FLAIR MRI.
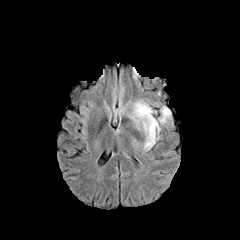
T1-weighted magnetic resonance.
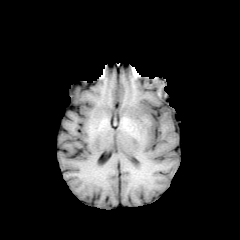
Post-contrast T1-weighted MR image.
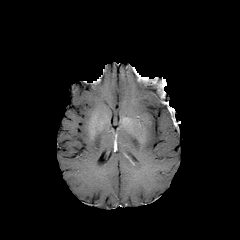
T2-weighted MR image.
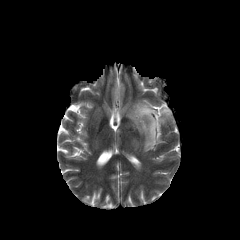
The edema appears at (124,99,172,152).